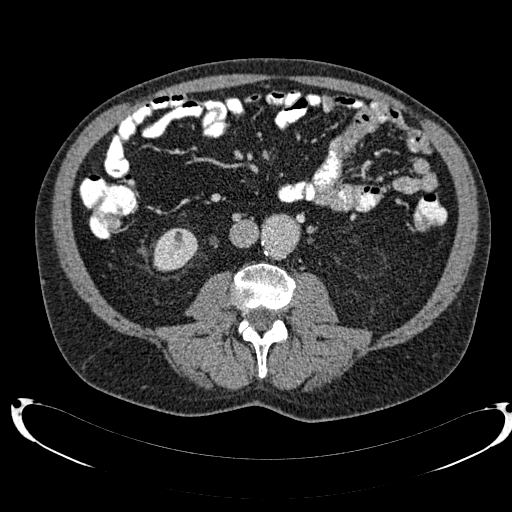

Abdomen; CT scan slice; Image size 512x512
Annotated regions:
• kidney: {"x1": 154, "y1": 231, "x2": 197, "y2": 271}